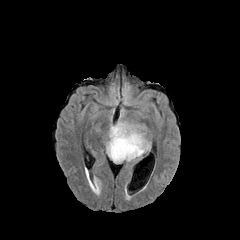
FLAIR MRI.
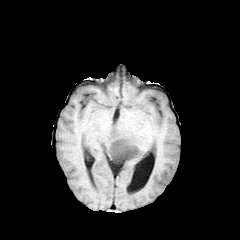
T1-weighted MR image.
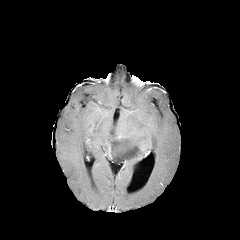
Post-contrast T1-weighted MR of the same slice.
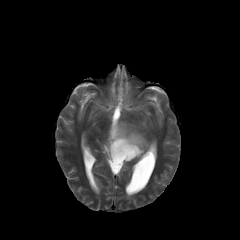
T2-weighted MRI.
The non-enhancing tumor core appears at l=110, t=136, r=141, b=163. The enhancing tumor lies within l=118, t=134, r=136, b=139. 2 edema regions appear at l=108, t=84, r=131, b=106; l=104, t=105, r=152, b=161.